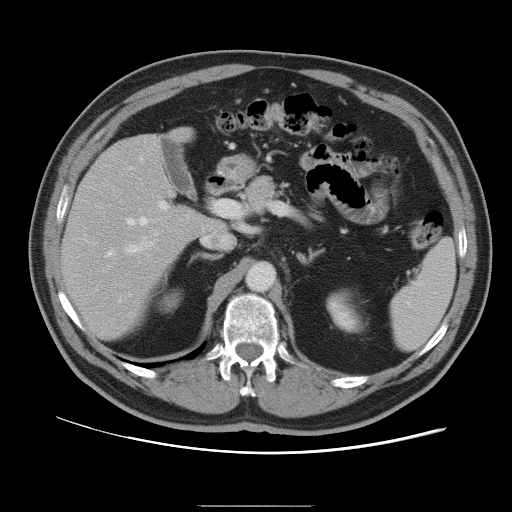 512x512 | CT

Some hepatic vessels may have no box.
13 hepatic vessel regions are located at (126, 167, 133, 169), (125, 237, 153, 254), (127, 219, 134, 224), (159, 201, 167, 209), (140, 217, 149, 224), (96, 287, 97, 289), (91, 242, 94, 243), (186, 213, 190, 218), (119, 296, 121, 301), (140, 157, 142, 161), (152, 229, 158, 241), (151, 220, 153, 221), (106, 248, 114, 255).